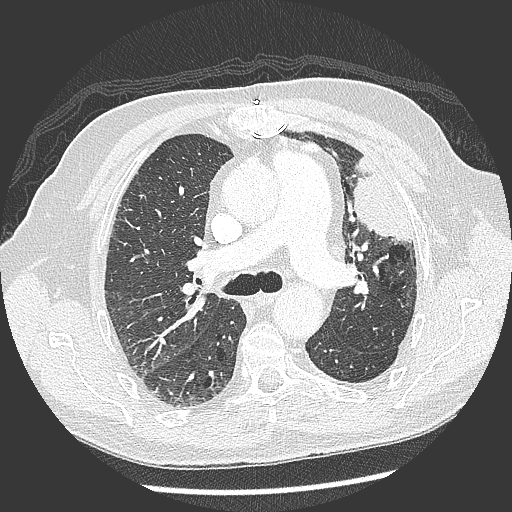

CT image | Thorax
Lung tumor: <bbox>353, 156, 412, 244</bbox>.